FLAIR MRI.
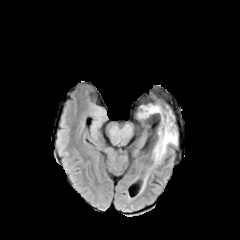
T1-weighted MR.
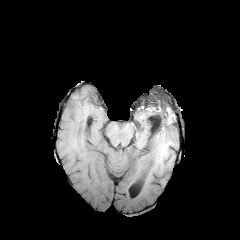
Post-contrast T1-weighted MR image.
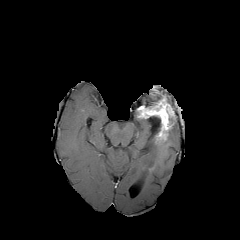
T2-weighted MR.
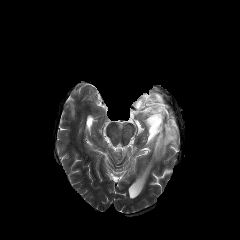
Head
Enhancing tumor at 139 101 174 143.
Edema at 152 125 177 165.
Non-enhancing tumor core at 150 115 160 133.